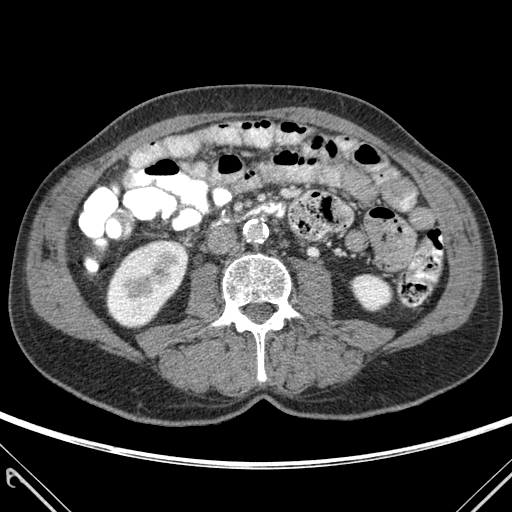 Image size 512x512. CT. Kidney at rect(108, 241, 185, 325); rect(353, 276, 389, 309).
Bone at rect(212, 254, 298, 380).